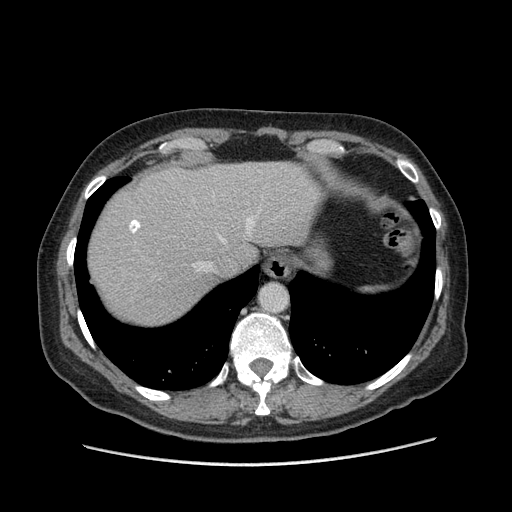

CT
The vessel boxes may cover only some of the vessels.
4 hepatic vessel regions appear at x1=192, y1=261, x2=213, y2=271; x1=245, y1=206, x2=260, y2=235; x1=217, y1=234, x2=225, y2=243; x1=211, y1=192, x2=215, y2=201.